512x512 px, Computed tomography, Slice index 221
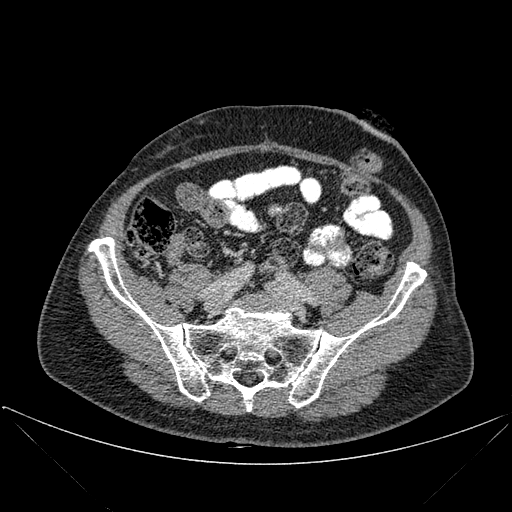

{"bone": ["[x1=88, y1=237, x2=426, y2=411]"]}